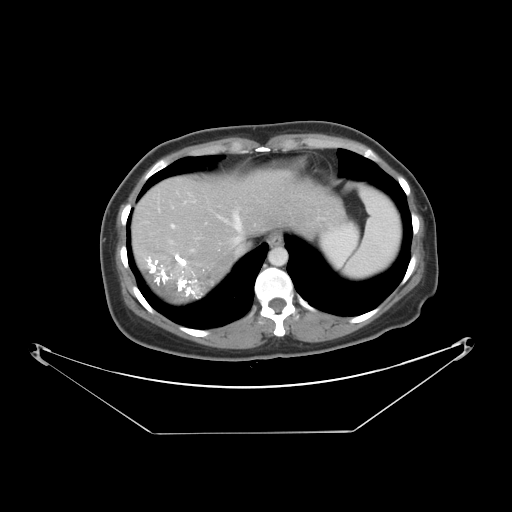

CT slice; Abdomen
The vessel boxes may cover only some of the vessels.
5 hepatic vessel regions are bounded by l=143, t=221, r=149, b=223; l=153, t=195, r=160, b=212; l=194, t=237, r=199, b=239; l=216, t=207, r=242, b=245; l=169, t=223, r=177, b=229. The liver tumor appears at l=138, t=247, r=206, b=302.